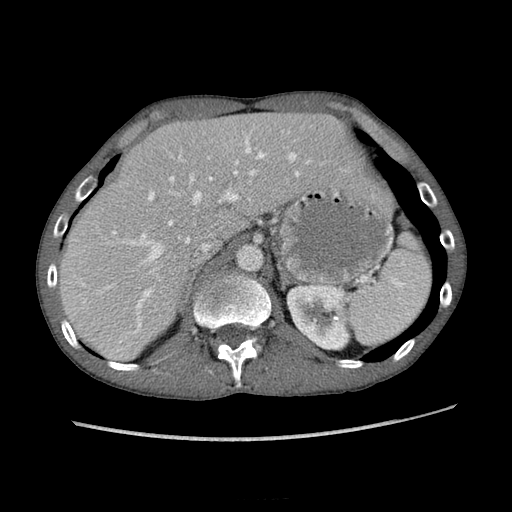 CT image.

Kidney — x1=288 y1=286 x2=347 y2=348.
Liver — x1=57 y1=111 x2=366 y2=357.